CT; Field of view 388 mm wide, 2.50 mm slice spacing; Slice 43 of 99; 512x512; Abdomen
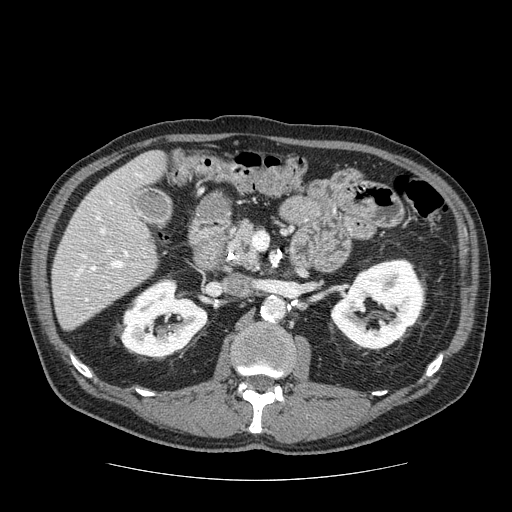

The pancreas is located at (227, 220, 259, 271).